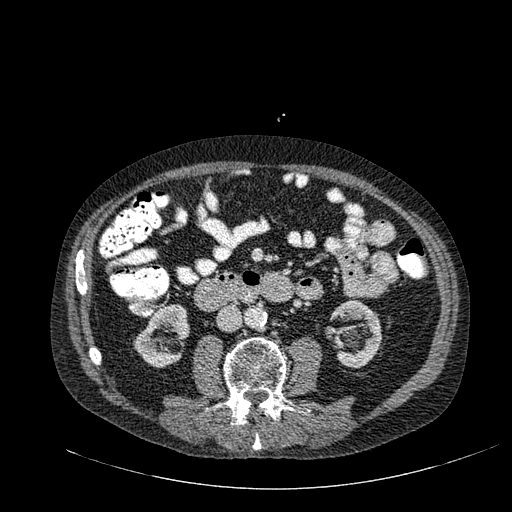 Image size 512x512 | Computed tomography
Annotated regions:
- kidney: box(133, 304, 189, 367); box(325, 301, 381, 368)